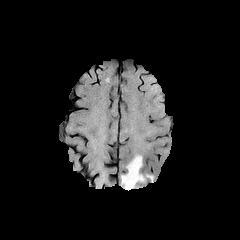
FLAIR MR image.
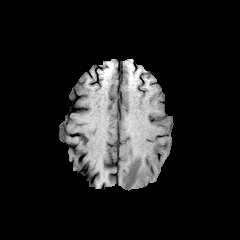
Same slice, T1-weighted magnetic resonance.
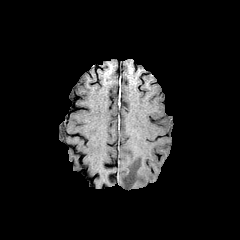
Same slice, post-contrast T1-weighted MR image.
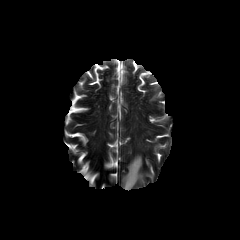
T2-weighted MR image.
240x240 px | Head
The edema appears at x1=121 y1=156 x2=144 y2=190.